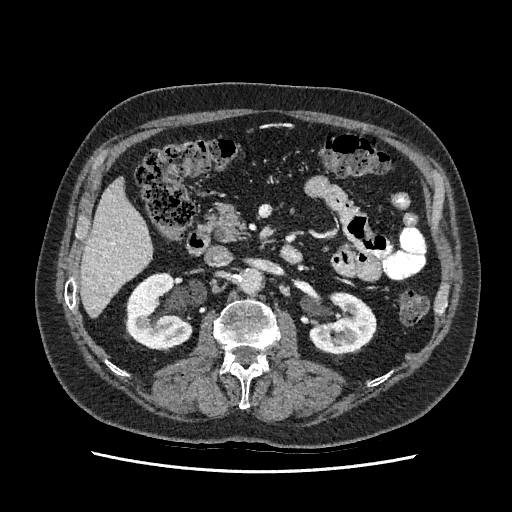

CT scan slice | Abdomen
Annotated regions:
* liver: l=80, t=179, r=151, b=316
* kidney: l=310, t=294, r=375, b=353; l=127, t=274, r=191, b=348